MR image. Heart. 320x320.
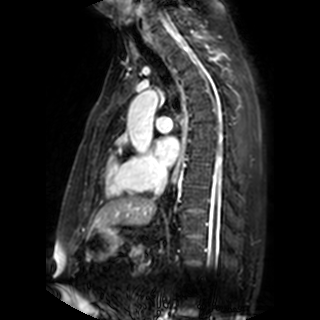 Annotated regions:
* left atrium: [155,137,178,165]